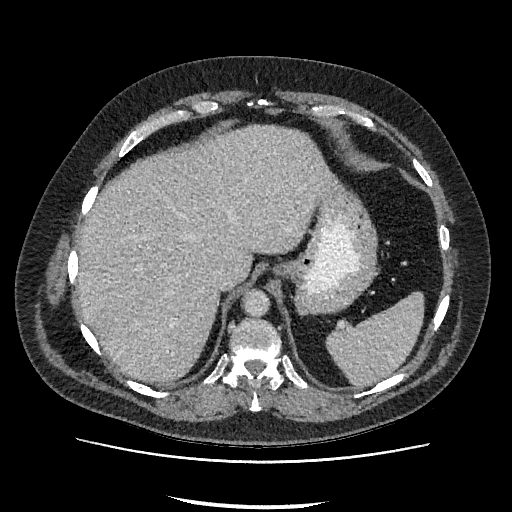
512x512 px; CT scan slice

• liver: 78 125 329 381